Abdomen; Field of view 378 mm wide, 0.80 mm slice spacing; Slice 336 of 841; CT image
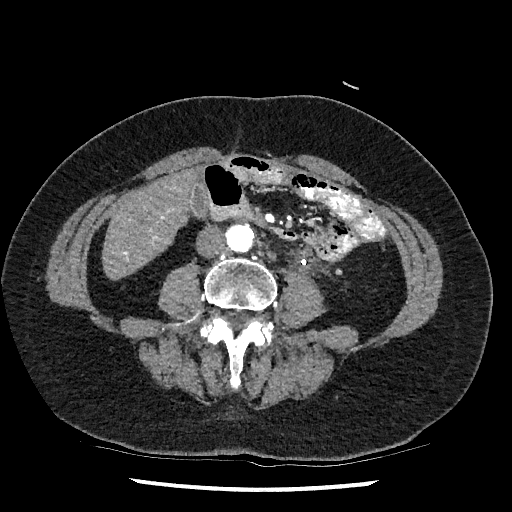

The liver lies within region(101, 168, 197, 279).